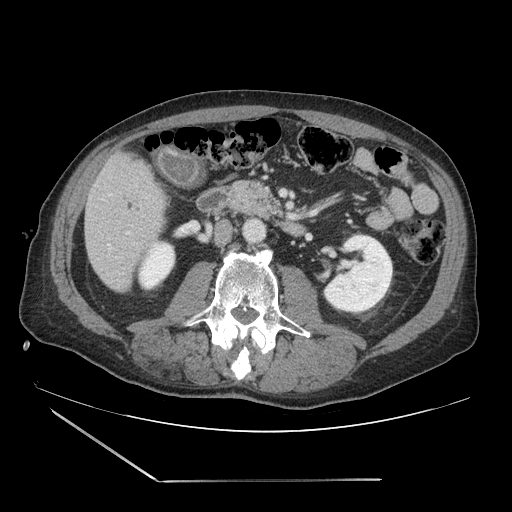 Abdomen, CT image
Pancreas: region(231, 182, 277, 216).